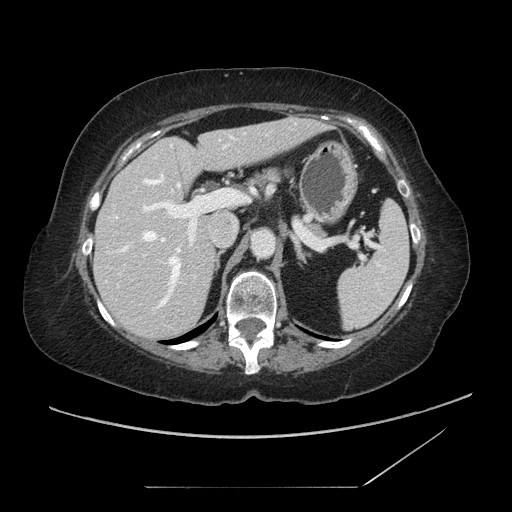
CT slice; 512x512

{
  "pancreas": [
    "x1=244, y1=165, x2=286, y2=197",
    "x1=308, y1=222, x2=327, y2=238"
  ]
}